MR image | Slice 32 of 38
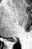

posterior_hippocampus:
  - {"x1": 9, "y1": 39, "x2": 16, "y2": 41}